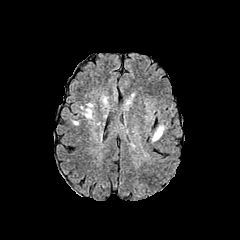
FLAIR MR image.
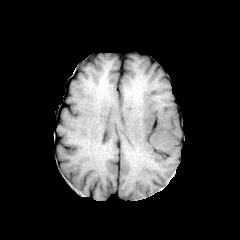
Same slice, T1-weighted MR.
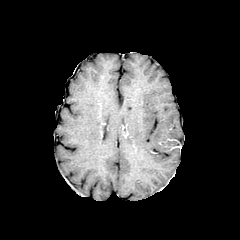
Post-contrast T1-weighted MRI of the same slice.
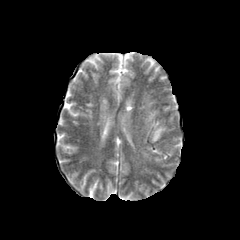
T2-weighted MR.
Head. 240x240.
Edema at left=151, top=125, right=164, bottom=142.